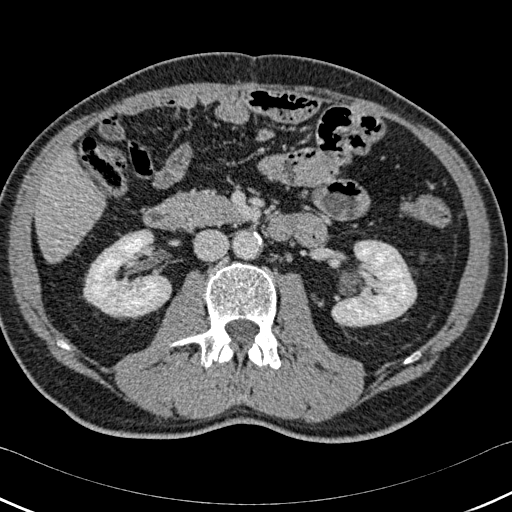 Computed tomography | Image size 512x512
{
  "bone": [
    "x1=170 y1=263 x2=280 y2=369",
    "x1=404 y1=353 x2=418 y2=363"
  ],
  "liver": [
    "x1=35 y1=152 x2=105 y2=261"
  ],
  "kidney": [
    "x1=332 y1=241 x2=415 y2=325",
    "x1=84 y1=231 x2=170 y2=316"
  ]
}